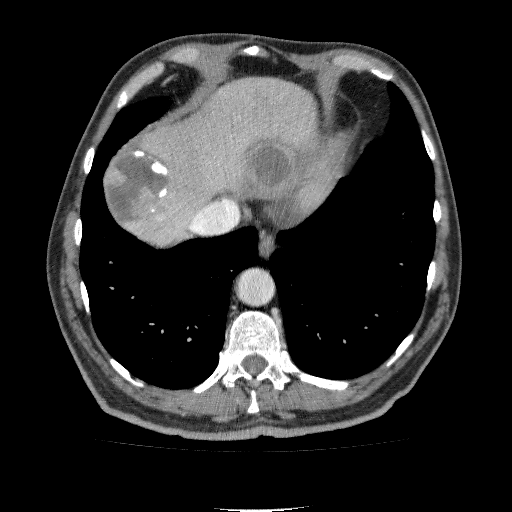
Computed tomography; Abdomen
Annotated regions:
• liver: [x1=125, y1=76, x2=320, y2=246]
• hepatic lesion: [x1=237, y1=137, x2=317, y2=200], [x1=105, y1=144, x2=178, y2=229]